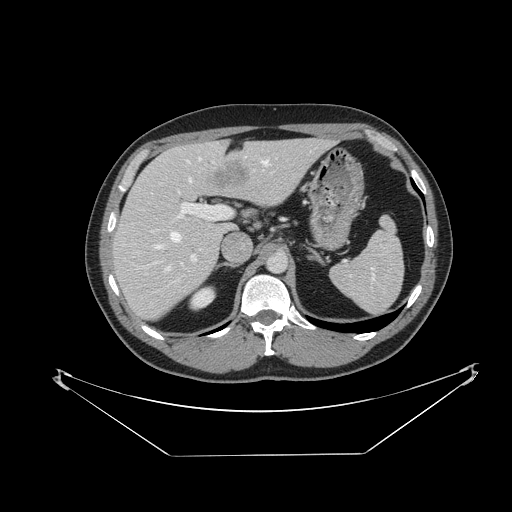 CT image; 512x512 px
The spleen appears at [331, 215, 403, 314].